Hippocampus. Image size 35x53. MR image. Slice 9/32. 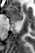
Posterior hippocampus: bounding box 15 21 17 22.
Anterior hippocampus: bounding box 7 5 22 20.